Slice index 114, Head
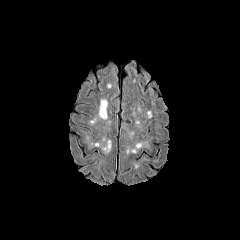
FLAIR MRI.
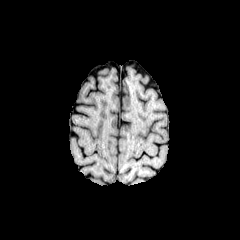
T1-weighted MR of the same slice.
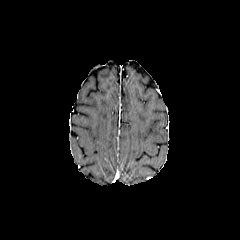
Post-contrast T1-weighted MR.
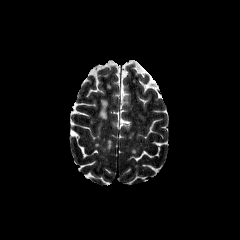
T2-weighted MR image.
Edema: (99,101,106,118).